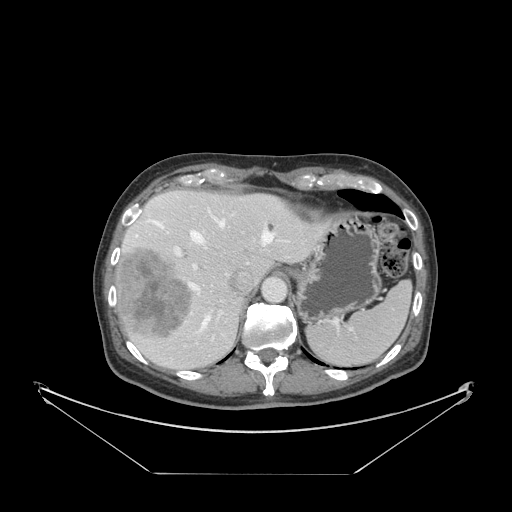

CT | Abdomen
spleen:
  - 306, 281, 411, 367